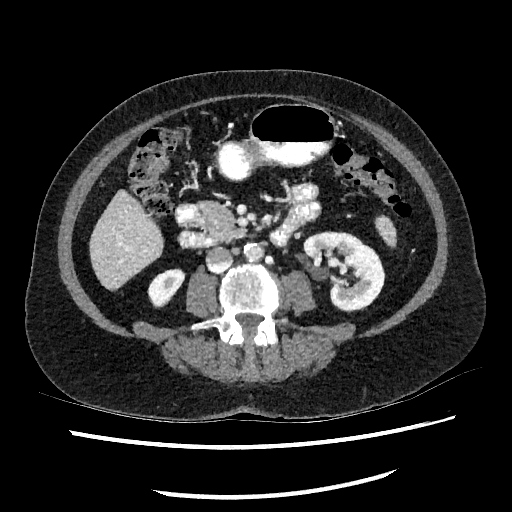
Abdomen | CT scan slice

2 kidney regions appear at [304,233,383,309], [149,270,183,304]. The liver appears at [91,191,161,289].